CT | Liver

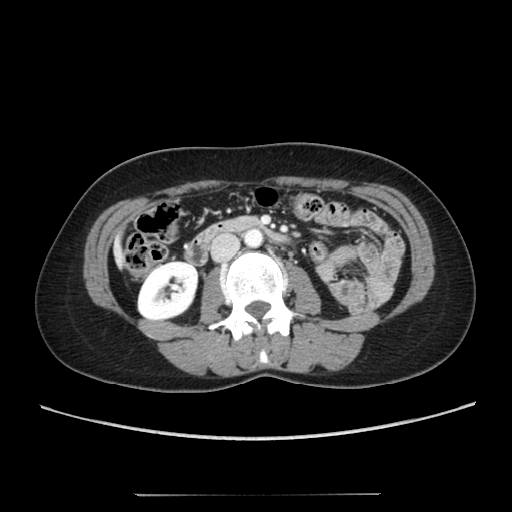
The kidney appears at (138, 262, 196, 319). The liver is bounded by (112, 232, 123, 269).